Slice 38 of 155
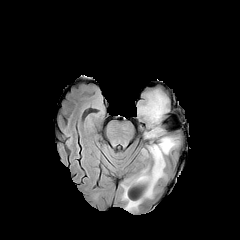
FLAIR MR image.
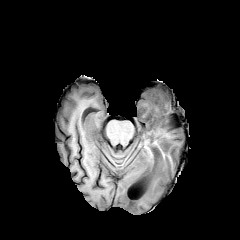
T1-weighted magnetic resonance.
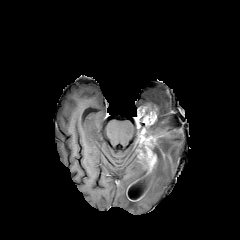
Post-contrast T1-weighted MRI.
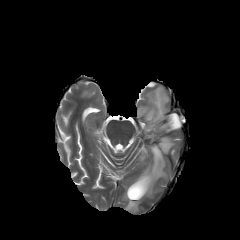
T2-weighted MRI of the same slice.
2 edema regions appear at (122, 126, 176, 210), (137, 90, 167, 127). 2 enhancing tumor regions are bounded by (146, 146, 156, 170), (146, 110, 155, 123). 2 non-enhancing tumor core regions are located at (142, 135, 153, 145), (138, 148, 151, 165).